FLAIR MRI.
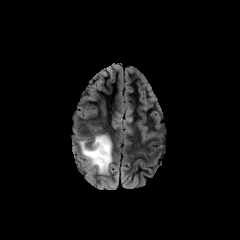
T1-weighted MRI.
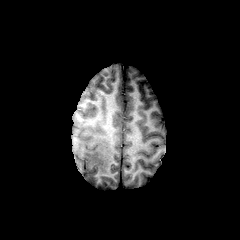
Post-contrast T1-weighted magnetic resonance.
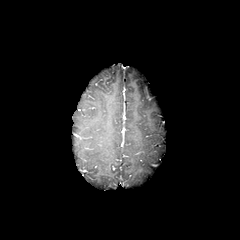
T2-weighted MRI.
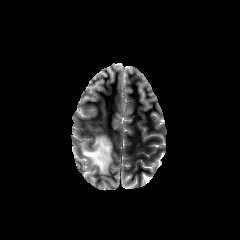
240x240
Segmented structures:
- edema: 80,134,111,174